Slice 116 of 252. CT scan slice.
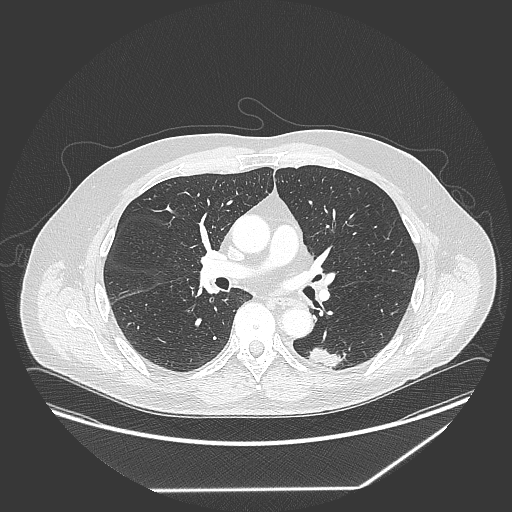

lung_tumor:
  - box(305, 347, 341, 368)